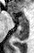
Hippocampus, MRI slice
Segmented structures:
- posterior hippocampus: (12, 23, 28, 40)
- anterior hippocampus: (18, 13, 27, 24), (10, 13, 11, 16)